CT image

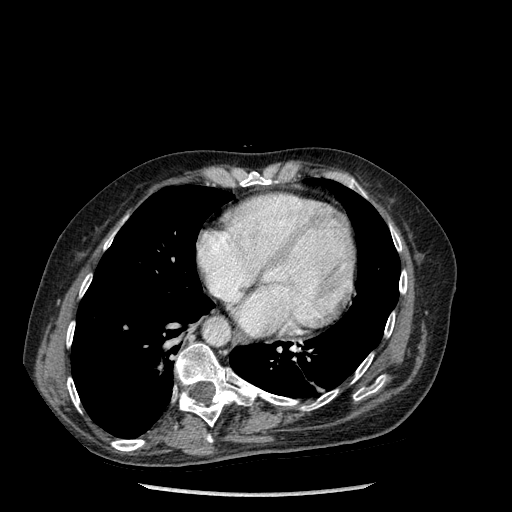

Lung — [71, 185, 233, 438], [229, 179, 400, 397].
Bone — [384, 312, 394, 337], [237, 170, 277, 186], [390, 225, 401, 251], [111, 439, 144, 451], [103, 218, 125, 249], [79, 274, 91, 297], [173, 342, 338, 426], [67, 377, 81, 412], [347, 179, 366, 197], [66, 321, 74, 347], [399, 270, 407, 293], [353, 375, 385, 400], [351, 353, 373, 383].